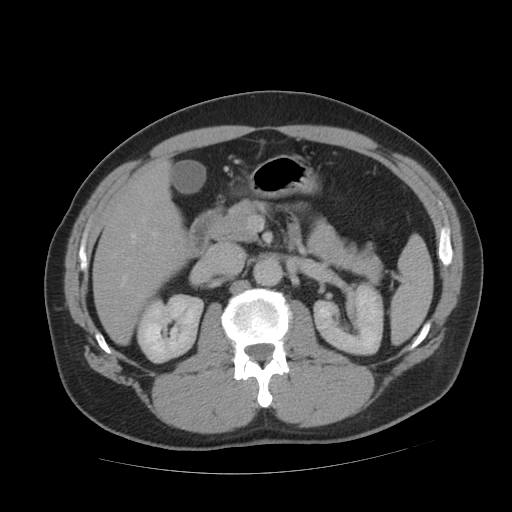

CT scan slice | Liver

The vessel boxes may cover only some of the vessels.
2 hepatic vessel regions are bounded by region(130, 233, 135, 243); region(121, 274, 127, 286).